512x512; Pelvis; Field of view 391x391 mm; CT image
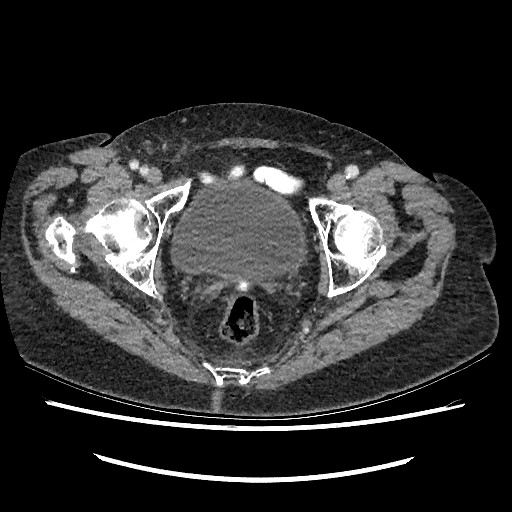
urinary bladder: region(171, 177, 306, 287)